FLAIR MRI.
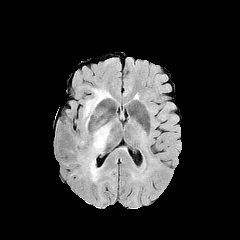
T1-weighted magnetic resonance.
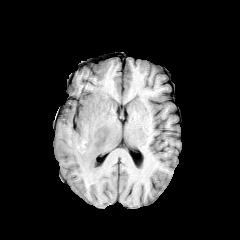
Post-contrast T1-weighted magnetic resonance.
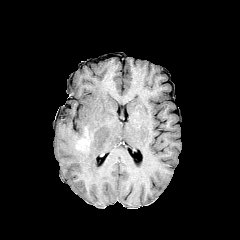
T2-weighted MR image.
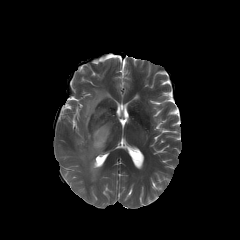
Edema — (x1=82, y1=85, x2=112, y2=128), (x1=78, y1=123, x2=111, y2=181).